CT image 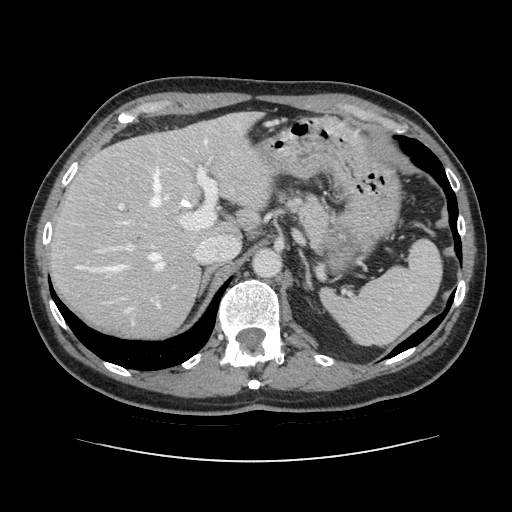 Pancreas at [285, 196, 329, 244].